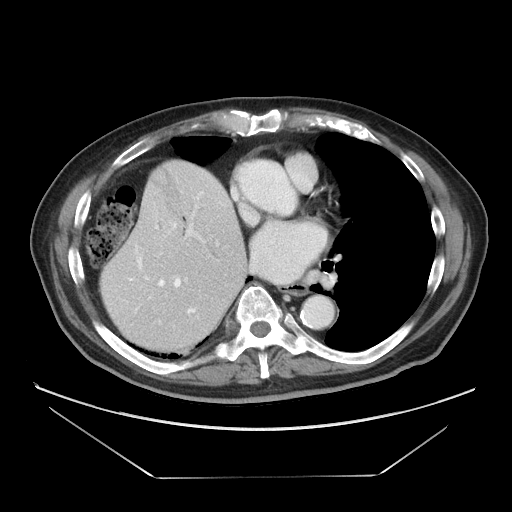
512x512, CT, Abdomen
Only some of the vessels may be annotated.
Annotated regions:
• hepatic vessel: region(135, 246, 141, 266); region(158, 279, 164, 285); region(145, 277, 147, 278); region(187, 308, 195, 312); region(186, 224, 202, 240); region(174, 277, 180, 286)